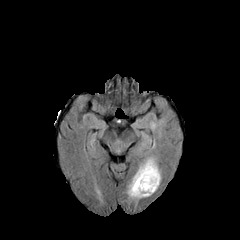
FLAIR MRI.
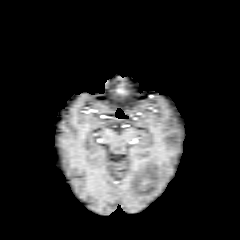
T1-weighted MR image.
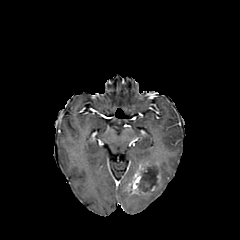
Same slice, post-contrast T1-weighted MR image.
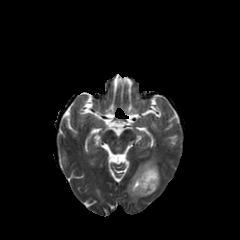
Same slice, T2-weighted MR.
* enhancing tumor: 132, 169, 146, 190
* edema: 126, 156, 161, 200; 141, 132, 151, 144
* non-enhancing tumor core: 138, 167, 157, 193